FLAIR magnetic resonance.
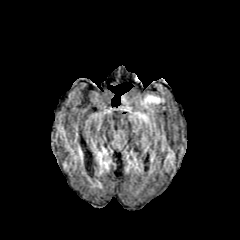
T1-weighted MRI.
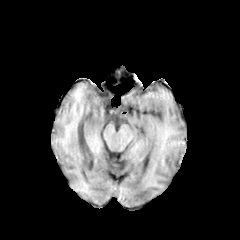
Post-contrast T1-weighted MR.
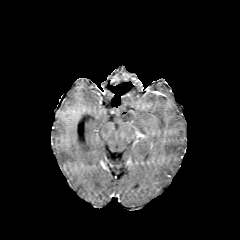
T2-weighted MR image.
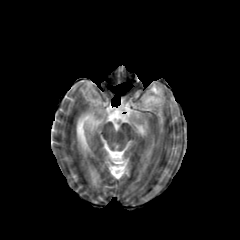
The edema lies within {"x1": 144, "y1": 95, "x2": 159, "y2": 103}.